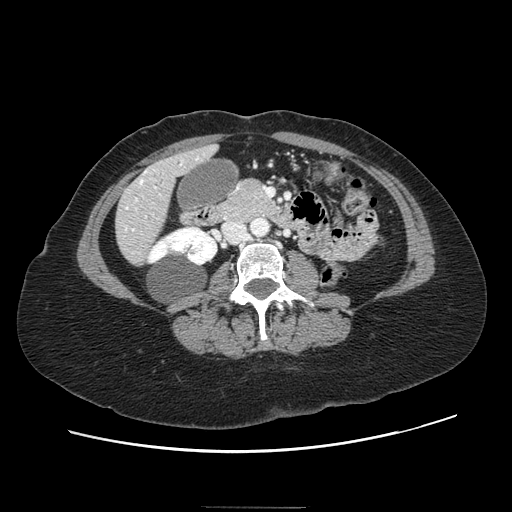 CT. Abdomen. The pancreas is located at box=[221, 181, 276, 223].